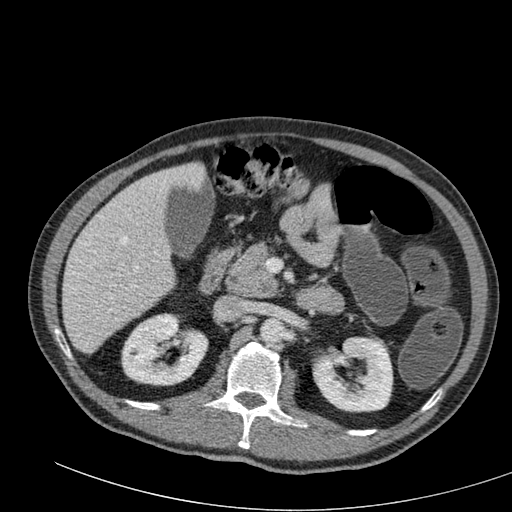
CT slice | Abdomen
<segmentation>
  <liver><box>62,163,204,352</box></liver>
  <kidney><box>122,314,206,384</box>, <box>314,338,392,411</box></kidney>
</segmentation>